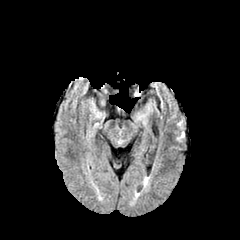
FLAIR MR.
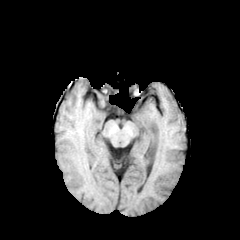
T1-weighted MR of the same slice.
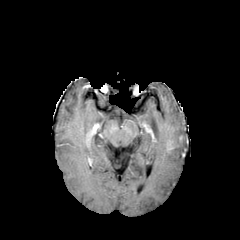
Post-contrast T1-weighted magnetic resonance.
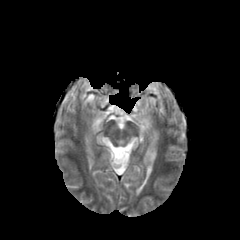
Same slice, T2-weighted MRI.
Brain.
The edema lies within 136, 113, 147, 125.